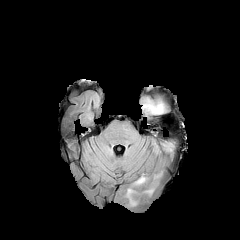
FLAIR magnetic resonance.
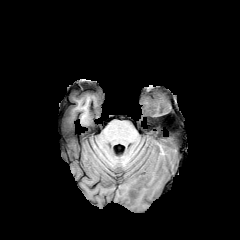
T1-weighted MR of the same slice.
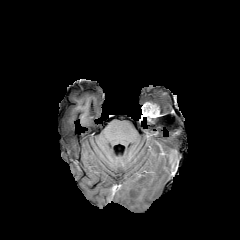
Post-contrast T1-weighted MRI.
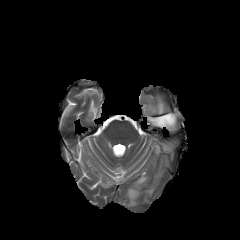
T2-weighted MRI of the same slice.
Brain, Image size 240x240
edema: x1=134 y1=173 x2=146 y2=184, x1=152 y1=141 x2=173 y2=154, x1=156 y1=101 x2=164 y2=113 | enhancing tumor: x1=145 y1=104 x2=159 y2=113